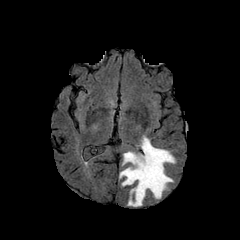
FLAIR MR.
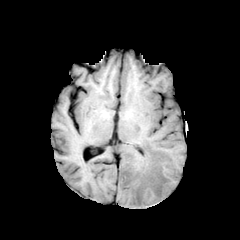
T1-weighted MRI of the same slice.
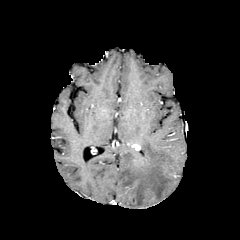
Same slice, post-contrast T1-weighted MR.
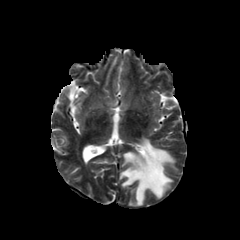
T2-weighted MRI of the same slice.
Image size 240x240. Brain.
* edema: x1=119 y1=136 x2=175 y2=206
* enhancing tumor: x1=131 y1=155 x2=147 y2=164